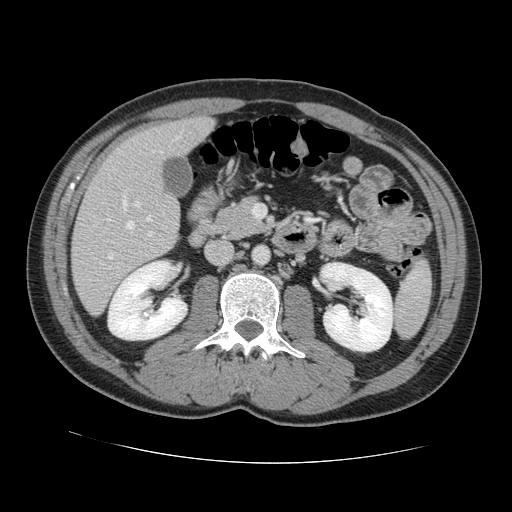 CT image

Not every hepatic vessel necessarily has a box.
Hepatic vessel = 139,151,140,153; 149,244,151,246; 135,201,139,206; 107,266,109,268; 148,232,152,235; 162,212,163,214; 126,222,133,228; 175,131,181,139; 107,218,109,221; 159,151,162,153; 108,252,112,258; 146,216,150,220; 153,150,155,151; 122,194,126,208.